512x512. CT scan slice. Liver. 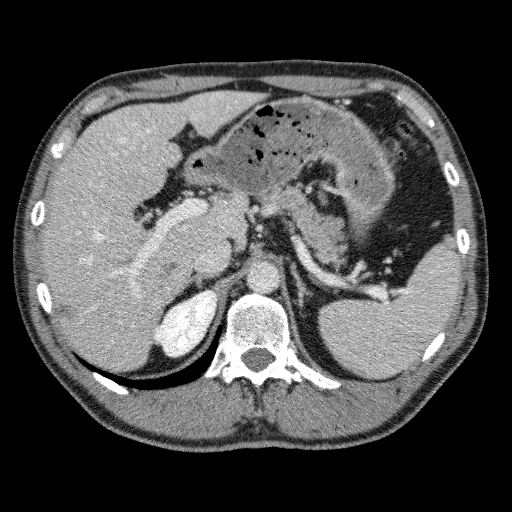
Liver lesion at left=224, top=196, right=233, bottom=204; left=57, top=304, right=74, bottom=320; left=154, top=260, right=179, bottom=282.
Liver at left=39, top=90, right=268, bottom=369.
Kidney at left=153, top=291, right=216, bottom=355.